FLAIR MRI.
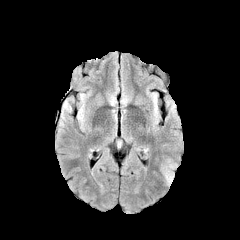
T1-weighted MR image.
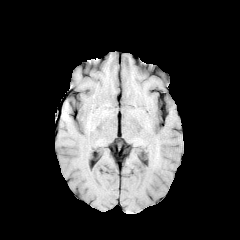
Post-contrast T1-weighted magnetic resonance.
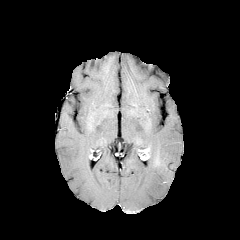
T2-weighted MR image.
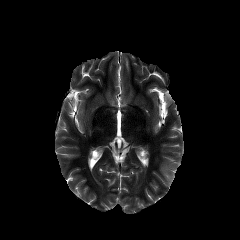
Brain
Edema = bbox=[162, 163, 174, 183].